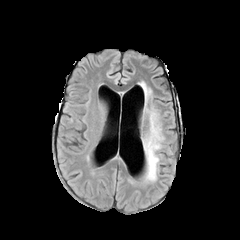
FLAIR magnetic resonance.
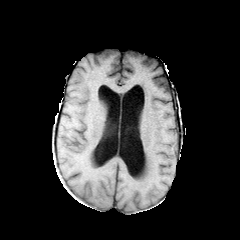
T1-weighted magnetic resonance.
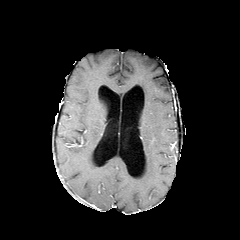
Post-contrast T1-weighted MR of the same slice.
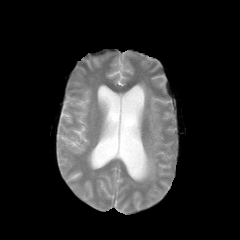
T2-weighted magnetic resonance.
240x240 px
Edema: (139, 81, 152, 99), (142, 106, 163, 182).